Field of view 460 mm wide, 5.00 mm slice spacing, CT slice 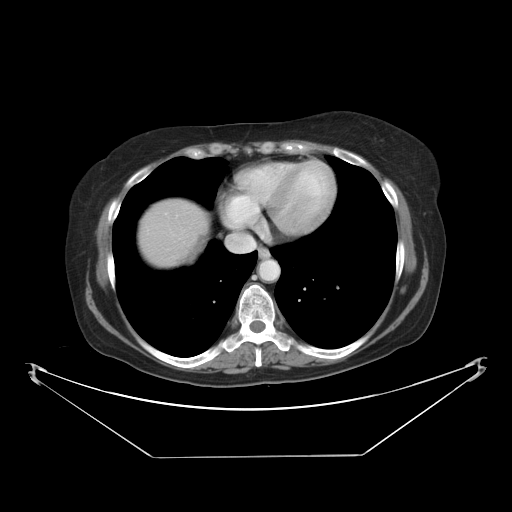
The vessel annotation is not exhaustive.
liver_tumor:
  - 177,236,204,265